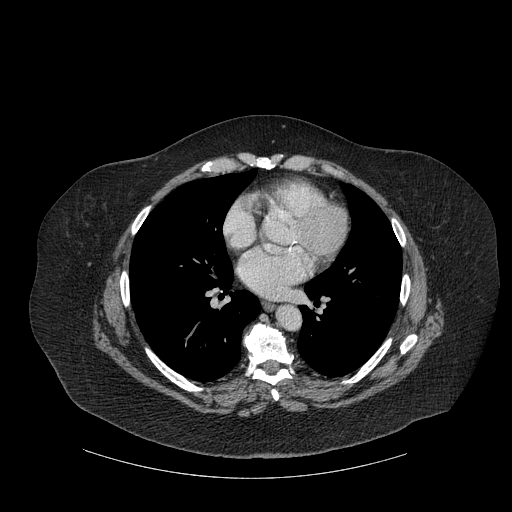

Computed tomography
Lung — <bbox>130, 169, 260, 381</bbox>, <bbox>297, 190, 401, 376</bbox>.
Bone — <bbox>400, 334, 416, 353</bbox>, <bbox>392, 218, 405, 245</bbox>, <bbox>400, 275, 409, 304</bbox>, <bbox>132, 206, 149, 234</bbox>, <bbox>120, 272, 129, 305</bbox>, <bbox>257, 158, 274, 168</bbox>, <bbox>245, 324, 293, 384</bbox>, <bbox>146, 348, 201, 391</bbox>, <bbox>271, 389, 278, 400</bbox>, <bbox>345, 339, 391, 382</bbox>.